Image size 512x512; Field of view 353x353 mm; Abdomen; Computed tomography
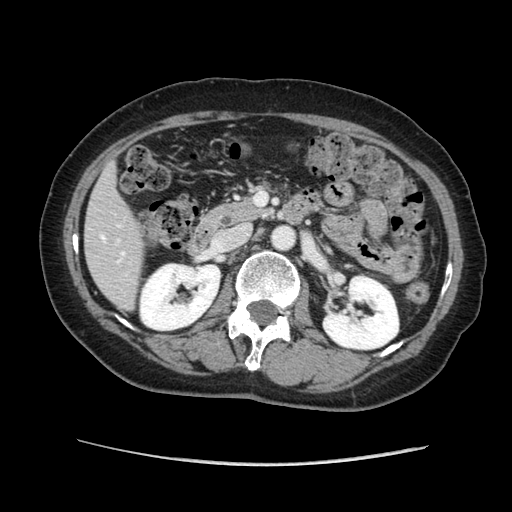

The pancreas appears at box=[202, 194, 269, 229].